MR. Image size 33x53. Slice index 19. Medial temporal lobe.

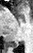

<segmentation>
  <posterior_hippocampus>box=[8, 42, 18, 47]</posterior_hippocampus>
</segmentation>